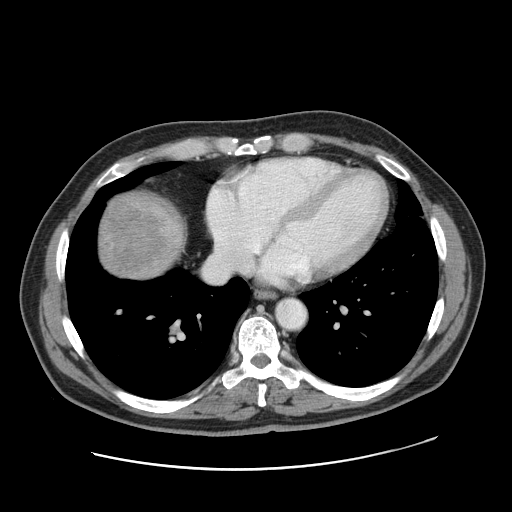
CT image | 512x512 px | Abdomen
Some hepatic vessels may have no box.
Annotated regions:
- liver tumor: box(99, 195, 164, 276)